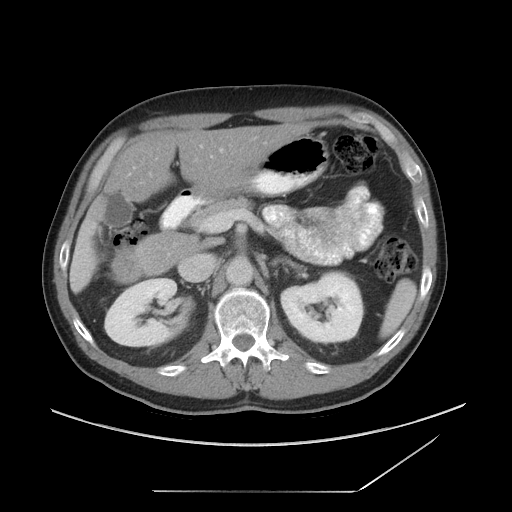
Abdomen. CT scan slice. Image size 512x512.
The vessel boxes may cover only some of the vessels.
Segmented structures:
- liver tumor: x1=114, y1=249, x2=139, y2=281